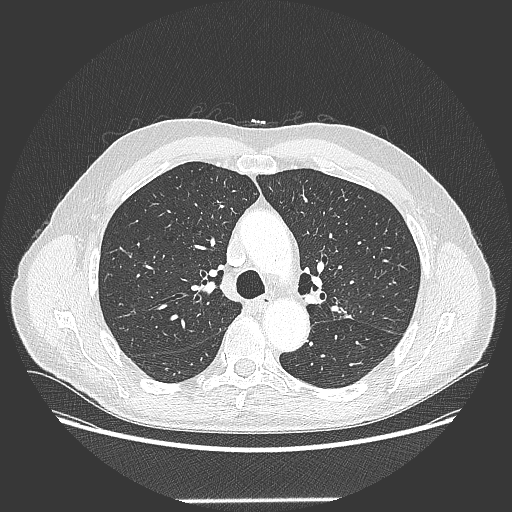

Image size 512x512, Computed tomography, Chest
Findings:
• lung tumor: 338,307,355,319